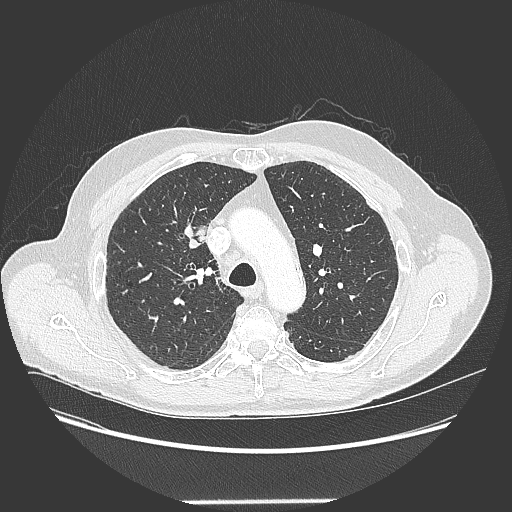 CT slice
{"lung_tumor": ["box(195, 225, 206, 242)"]}